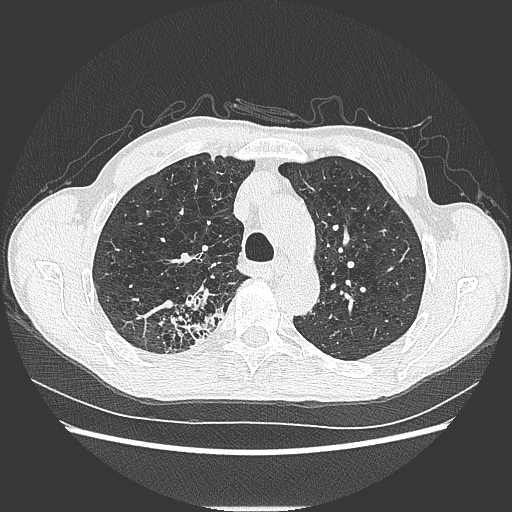 CT image. Chest. 512x512. - lung tumor: left=169, top=284, right=225, bottom=347